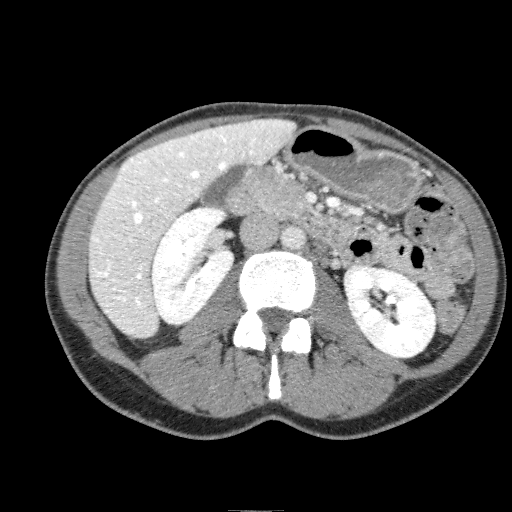

Computed tomography

2 kidney regions are located at (left=152, top=208, right=232, bottom=323), (left=345, top=266, right=435, bottom=357). The liver appears at (left=88, top=118, right=296, bottom=337).